Slice 27/52; CT slice; Image size 512x512
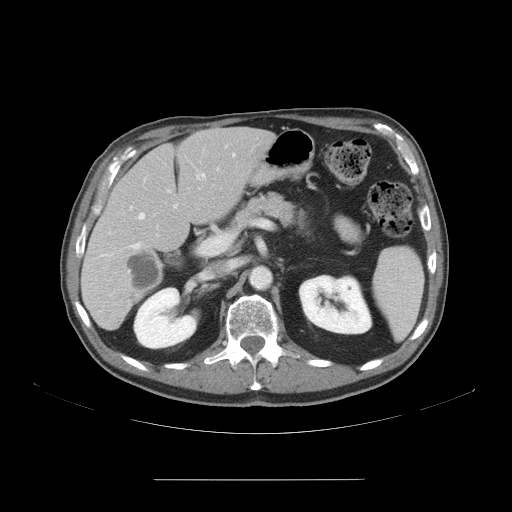
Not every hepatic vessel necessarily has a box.
<segmentation>
  <hepatic_vessel>200 234 232 254, 136 212 144 219, 174 205 176 207, 196 172 205 179, 167 189 170 192, 130 206 133 209, 232 153 235 157, 216 168 218 170, 128 242 141 249</hepatic_vessel>
</segmentation>